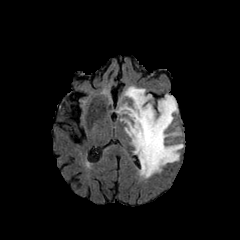
FLAIR MR image.
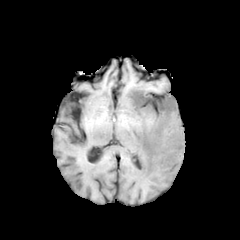
T1-weighted MRI of the same slice.
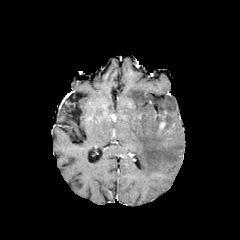
Post-contrast T1-weighted MR image.
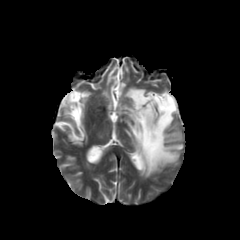
T2-weighted MR.
Brain
{
  "edema": [
    "(x1=113, y1=86, x2=183, y2=178)"
  ]
}